CT image, Slice 41 of 105, 512x512 px

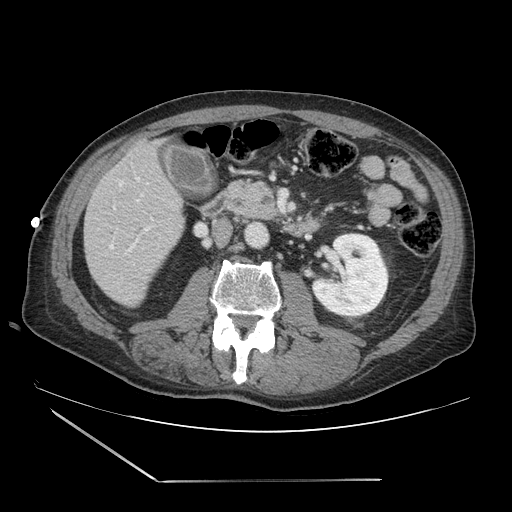
pancreas: [x1=229, y1=181, x2=276, y2=220]